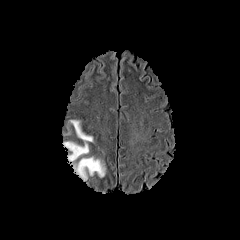
FLAIR MR.
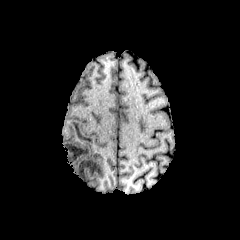
T1-weighted magnetic resonance.
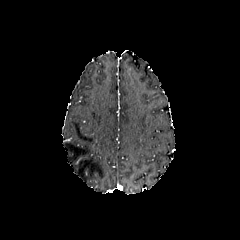
Post-contrast T1-weighted MRI.
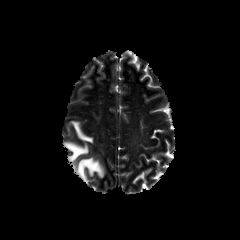
T2-weighted MRI.
<segmentation>
  <edema>region(62, 119, 105, 181)</edema>
</segmentation>